CT image, Image size 512x512 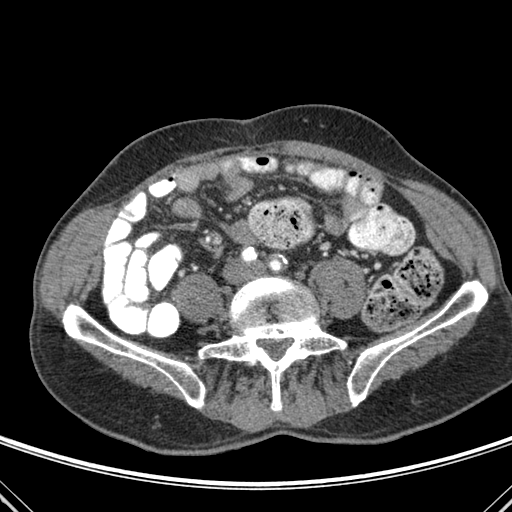
<segmentation>
  <bone>box(62, 304, 205, 408); box(198, 277, 346, 411); box(347, 280, 487, 406)</bone>
</segmentation>